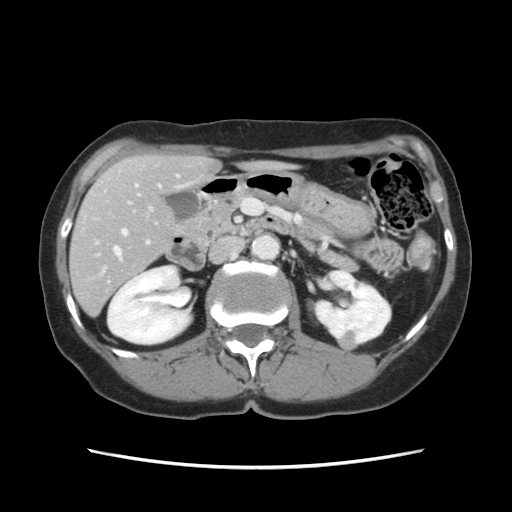

Abdomen. CT image. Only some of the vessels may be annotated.
Hepatic vessel: box=[114, 248, 120, 257]; box=[146, 241, 148, 243]; box=[122, 230, 127, 234]; box=[135, 184, 137, 186].